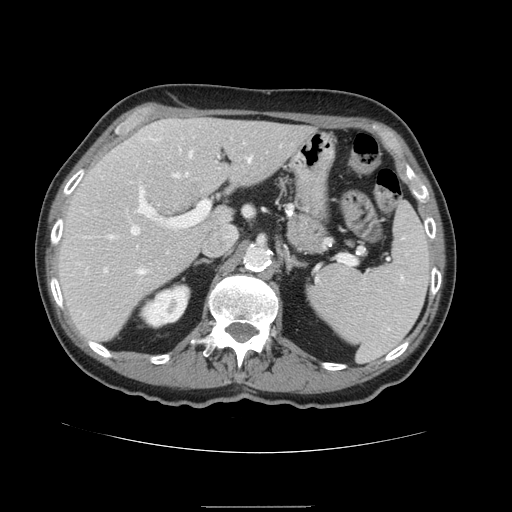
CT slice.

Spleen at x1=308 y1=204 x2=431 y2=362.